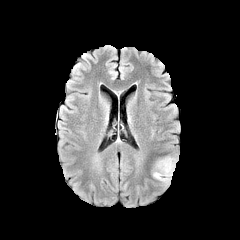
FLAIR MR image.
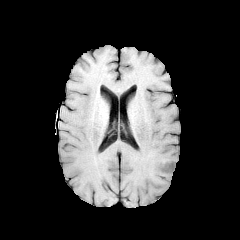
T1-weighted magnetic resonance.
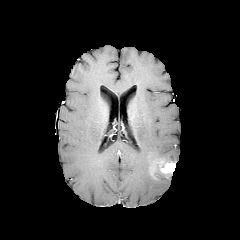
Same slice, post-contrast T1-weighted magnetic resonance.
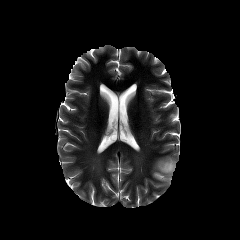
T2-weighted MR image.
Image size 240x240 | Head
enhancing tumor: 160:162:175:173 | edema: 153:156:177:184